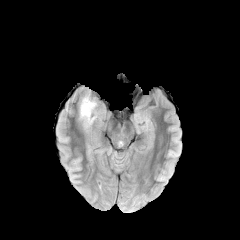
FLAIR MR image.
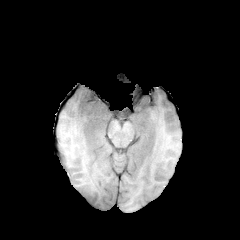
T1-weighted MR image of the same slice.
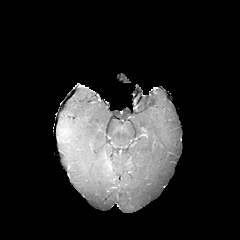
Post-contrast T1-weighted MR.
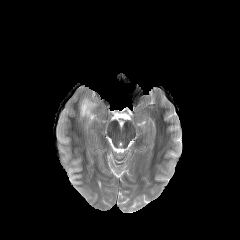
Same slice, T2-weighted MR.
Head.
edema:
  - 78, 95, 98, 129